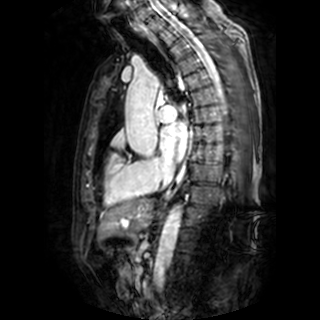

MR image | Image size 320x320 | Heart
Left atrium: left=160, top=122, right=186, bottom=162.